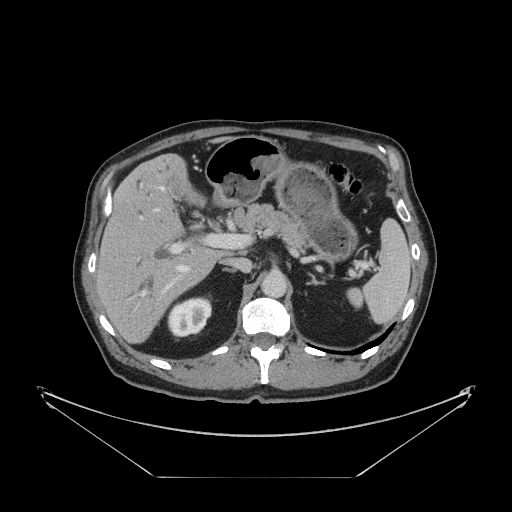 CT image; Image size 512x512
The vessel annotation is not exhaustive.
8 hepatic vessel regions appear at <bbox>140, 291, 145, 295</bbox>, <bbox>140, 217, 141, 219</bbox>, <bbox>206, 235, 248, 247</bbox>, <bbox>154, 209, 158, 211</bbox>, <bbox>171, 244, 183, 252</bbox>, <bbox>160, 187, 163, 190</bbox>, <bbox>163, 285, 169, 292</bbox>, <bbox>177, 266, 187, 274</bbox>.